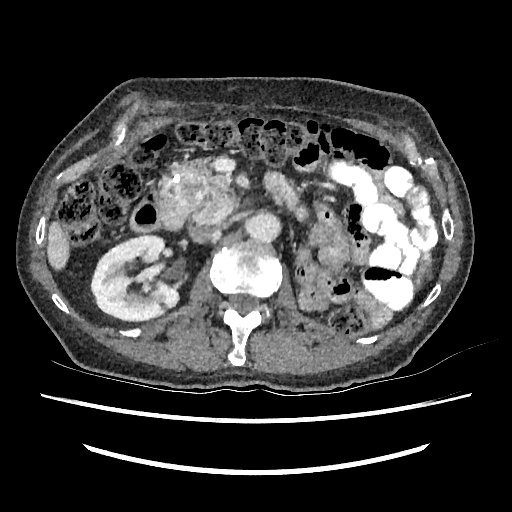 CT image. Image size 512x512. {"liver": ["x1=48, y1=222, x2=68, y2=269"], "kidney": ["x1=91, y1=236, x2=178, y2=320"]}